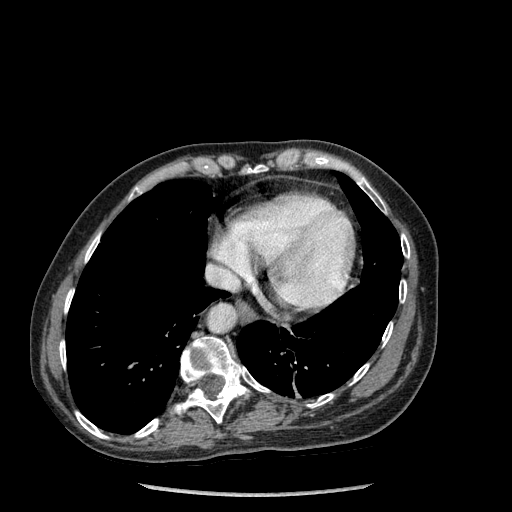 Chest, CT
15 bone regions appear at <bbox>382, 322, 392, 346</bbox>, <bbox>64, 289, 74, 313</bbox>, <bbox>399, 280, 406, 302</bbox>, <bbox>401, 233, 410, 258</bbox>, <bbox>334, 161, 355, 174</bbox>, <bbox>135, 419, 158, 437</bbox>, <bbox>356, 176, 386, 213</bbox>, <bbox>307, 393, 333, 407</bbox>, <bbox>350, 363, 369, 384</bbox>, <bbox>84, 233, 100, 262</bbox>, <bbox>245, 164, 267, 173</bbox>, <bbox>59, 340, 66, 369</bbox>, <bbox>75, 411, 108, 438</bbox>, <bbox>129, 186, 142, 199</bbox>, <bbox>173, 336, 269, 423</bbox>. 2 lung regions are located at <bbox>66, 179, 228, 434</bbox>, <bbox>237, 172, 402, 398</bbox>.